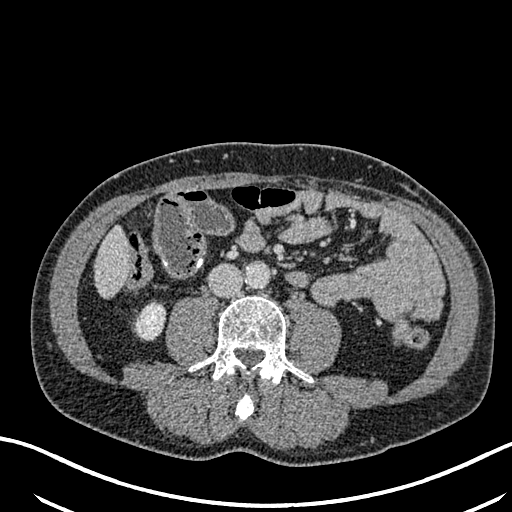 CT slice
The kidney lies within left=136, top=304, right=164, bottom=339. The liver is bounded by left=96, top=226, right=127, bottom=296.